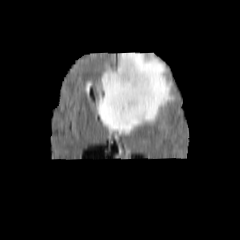
FLAIR magnetic resonance.
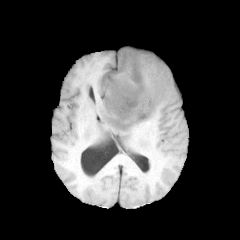
Same slice, T1-weighted MR.
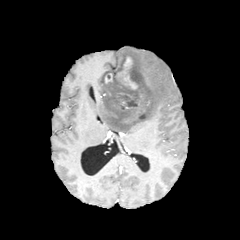
Post-contrast T1-weighted MRI of the same slice.
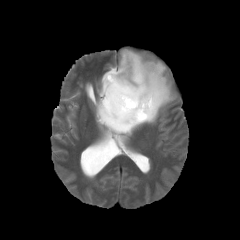
T2-weighted magnetic resonance.
2 enhancing tumor regions are located at {"x1": 118, "y1": 57, "x2": 132, "y2": 77}, {"x1": 123, "y1": 75, "x2": 136, "y2": 88}. The edema lies within {"x1": 96, "y1": 49, "x2": 177, "y2": 134}. The non-enhancing tumor core appears at {"x1": 102, "y1": 54, "x2": 150, "y2": 125}.